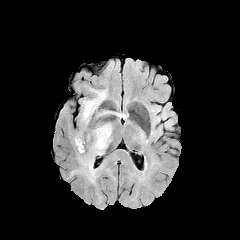
FLAIR MR image.
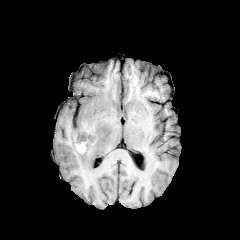
T1-weighted MR image.
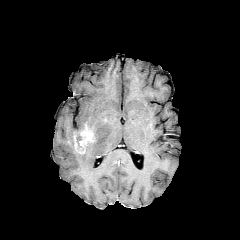
Same slice, post-contrast T1-weighted MR.
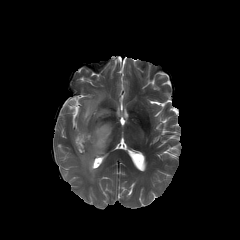
T2-weighted MR.
Brain
enhancing tumor: <box>74,130,94,153</box> | edema: <box>96,110,110,117</box>, <box>80,89,108,124</box>, <box>114,110,128,118</box>, <box>70,123,112,183</box>